Slice index 548, Field of view 404 mm wide, 0.70 mm slice spacing, CT scan slice, Liver
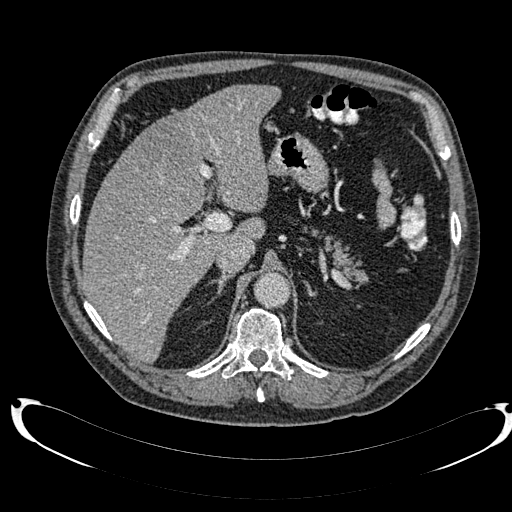
{"liver": ["[x1=81, y1=85, x2=280, y2=362]"], "focal_liver_lesion": ["[x1=137, y1=117, x2=192, y2=174]"]}